FLAIR magnetic resonance.
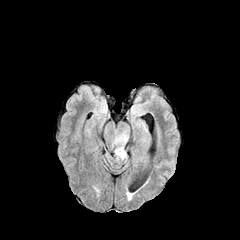
T1-weighted MR image.
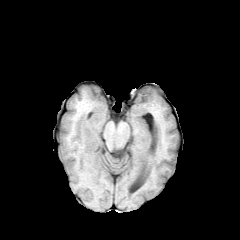
Post-contrast T1-weighted MR.
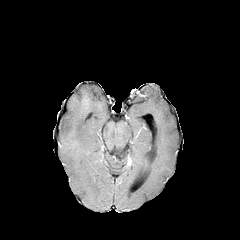
T2-weighted MR image.
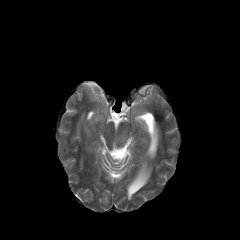
<segmentation>
  <edema>x1=112, y1=133, x2=129, y2=163</edema>
</segmentation>